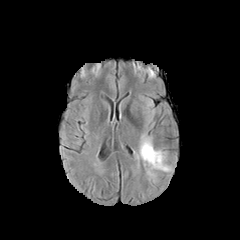
FLAIR magnetic resonance.
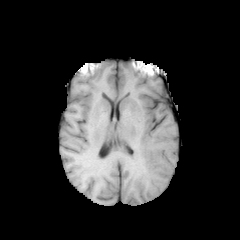
T1-weighted MR image.
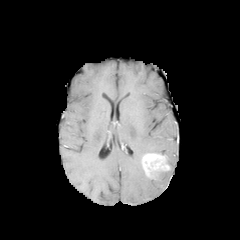
Post-contrast T1-weighted MR.
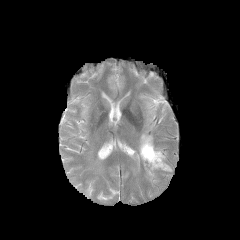
T2-weighted MR of the same slice.
Head
edema: left=131, top=131, right=167, bottom=169 | enhancing tumor: left=140, top=148, right=171, bottom=177